CT scan slice, Slice 11 of 44 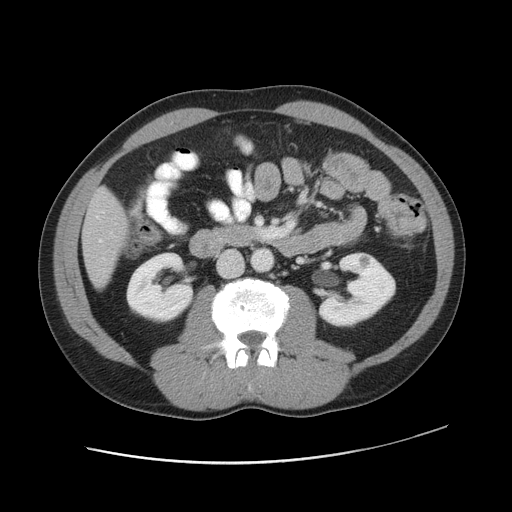

The colon tumor is at <box>378,198,425,234</box>.